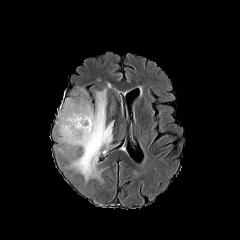
FLAIR MRI.
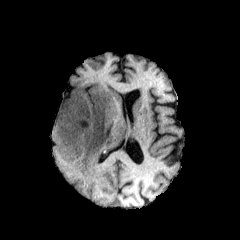
T1-weighted MRI.
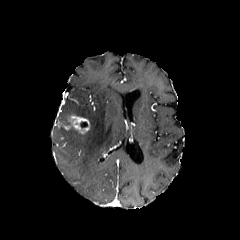
Post-contrast T1-weighted MR.
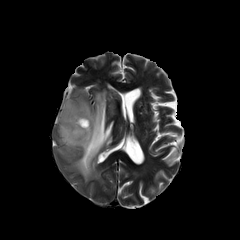
T2-weighted magnetic resonance.
Brain. 240x240.
edema: region(55, 87, 113, 183) | enhancing tumor: region(62, 114, 90, 135)